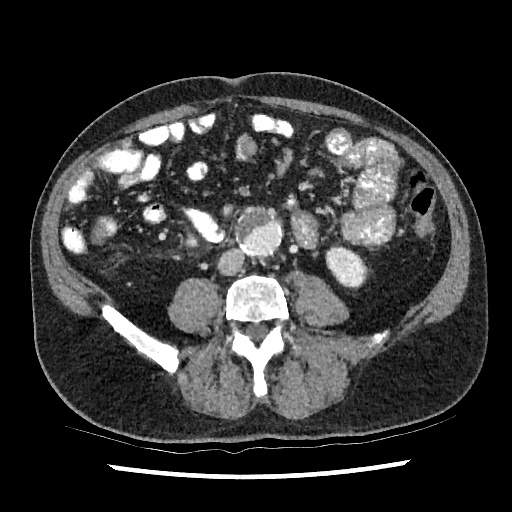 Image size 512x512 | Computed tomography
{
  "kidney": [
    "left=333, top=254, right=365, bottom=286"
  ]
}